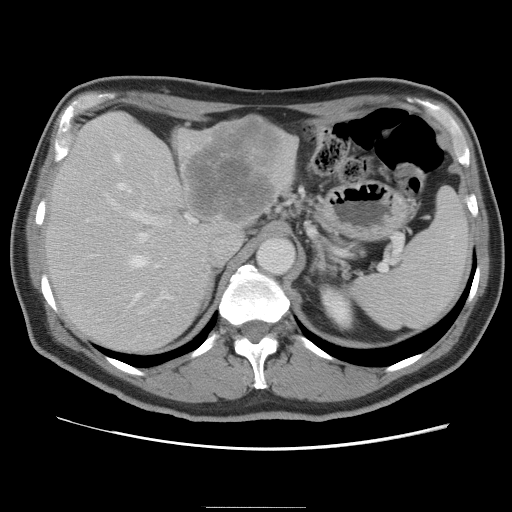 CT scan slice; Liver
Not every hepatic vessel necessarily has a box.
12 hepatic vessel regions appear at (x1=118, y1=183, x2=130, y2=191), (x1=130, y1=292, x2=140, y2=304), (x1=86, y1=219, x2=88, y2=220), (x1=129, y1=255, x2=147, y2=266), (x1=185, y1=214, x2=195, y2=221), (x1=113, y1=152, x2=120, y2=160), (x1=155, y1=264, x2=158, y2=266), (x1=138, y1=232, x2=147, y2=240), (x1=107, y1=195, x2=118, y2=206), (x1=129, y1=208, x2=156, y2=223), (x1=139, y1=309, x2=142, y2=312), (x1=159, y1=292, x2=171, y2=298). The liver tumor lies within (x1=186, y1=120, x2=278, y2=224).